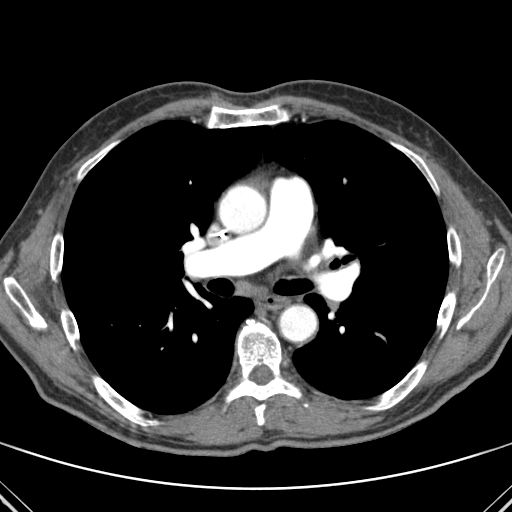
Computed tomography. Thorax.
[15/16] bone: (left=4, top=277, right=46, bottom=328), (left=93, top=376, right=158, bottom=425), (left=188, top=266, right=202, bottom=276), (left=447, top=227, right=461, bottom=266), (left=367, top=362, right=426, bottom=409), (left=186, top=282, right=198, bottom=298), (left=486, top=253, right=503, bottom=290), (left=457, top=293, right=485, bottom=328), (left=61, top=310, right=79, bottom=348), (left=50, top=234, right=63, bottom=280), (left=208, top=105, right=286, bottom=127), (left=393, top=143, right=437, bottom=188), (left=78, top=142, right=115, bottom=177), (left=226, top=319, right=301, bottom=424), (left=437, top=292, right=455, bottom=336) | lung: (left=62, top=120, right=448, bottom=414)